CT | Slice 16 of 30 | 512x512 px | Abdomen

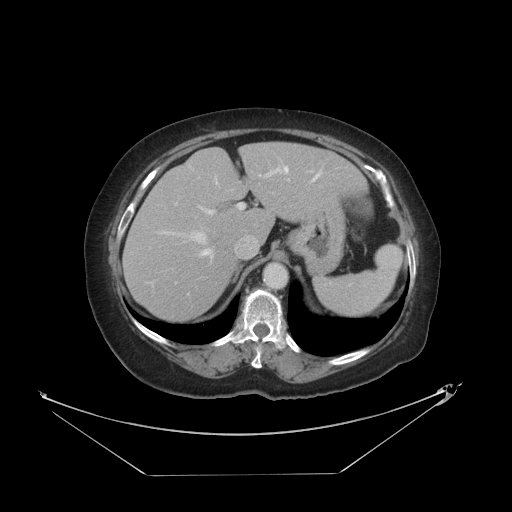

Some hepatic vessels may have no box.
Findings:
- hepatic vessel: (175,233,185,235), (237,203,243,209), (160,231,172,233), (188,232,205,242), (201,249,212,257), (265,165,288,176)